Slice 23 of 42; CT image
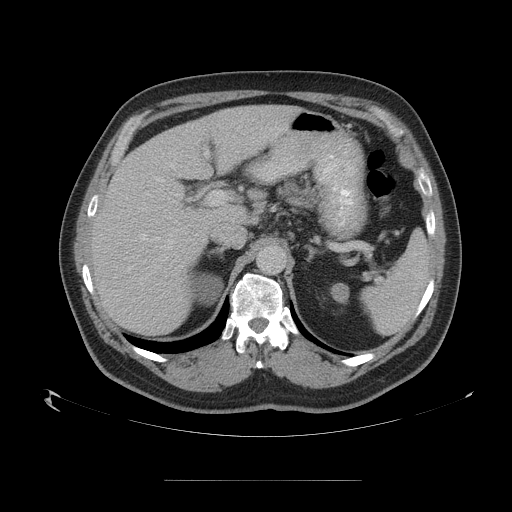
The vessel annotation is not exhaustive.
2 hepatic vessel regions are located at (175,221,179,223), (206,191,226,204).